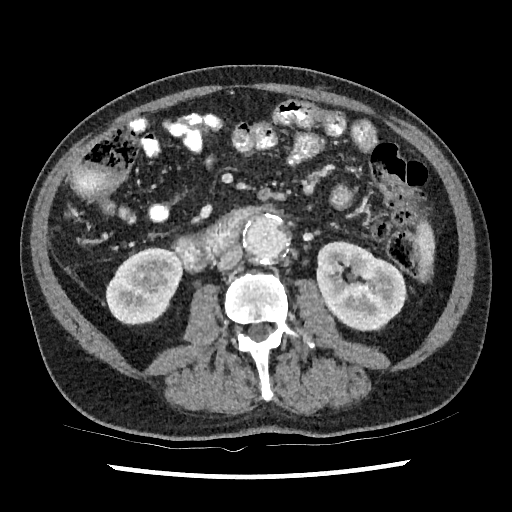

CT; 512x512 px
Annotated regions:
- kidney: <bbox>317, 242, 405, 330</bbox>, <bbox>106, 248, 182, 324</bbox>